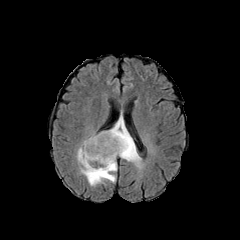
FLAIR magnetic resonance.
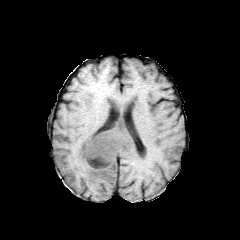
T1-weighted MR image of the same slice.
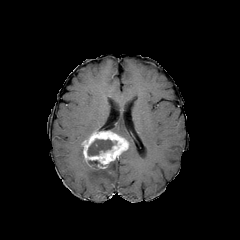
Post-contrast T1-weighted MR of the same slice.
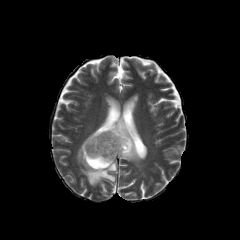
T2-weighted MR image.
Image size 240x240
enhancing tumor: [82, 130, 130, 168] | non-enhancing tumor core: [88, 139, 113, 155] | edema: [110, 112, 142, 168], [76, 136, 117, 186]